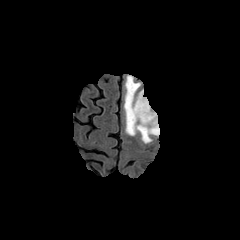
FLAIR MR image.
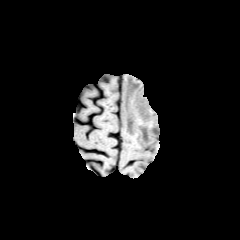
T1-weighted MR image.
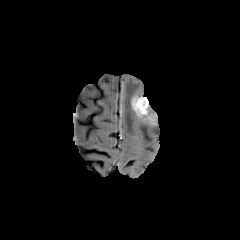
Post-contrast T1-weighted magnetic resonance.
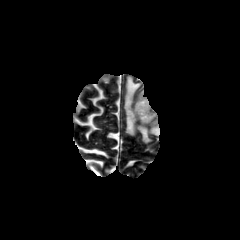
T2-weighted MR image of the same slice.
Enhancing tumor: box(131, 96, 157, 124).
Edema: box(122, 75, 159, 144).